CT image. Slice 61 of 111.

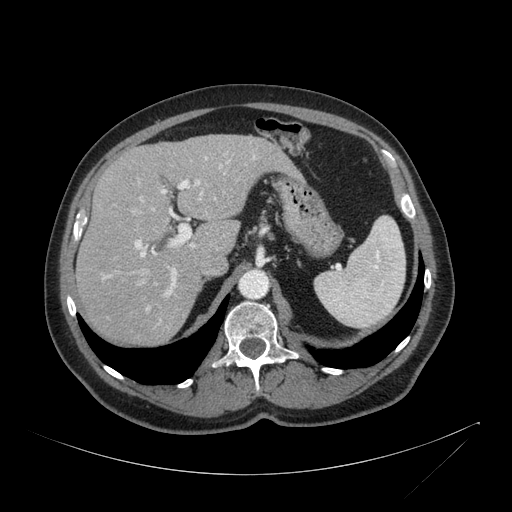 Liver: bounding box (left=75, top=135, right=305, bottom=345).